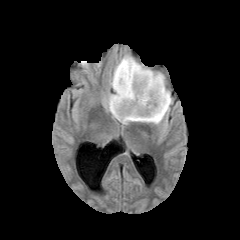
FLAIR MR.
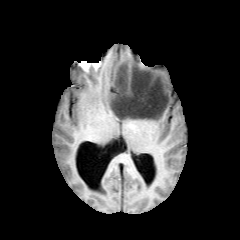
T1-weighted MRI.
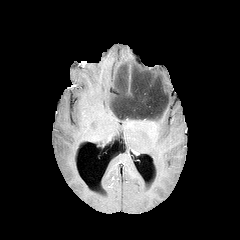
Post-contrast T1-weighted MR image.
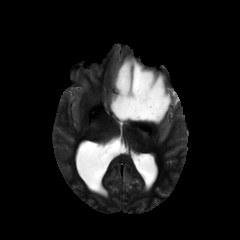
T2-weighted MR.
Non-enhancing tumor core: bounding box left=111, top=62, right=169, bottom=120.
Enhancing tumor: bounding box left=127, top=64, right=131, bottom=95.
Edema: bounding box left=105, top=54, right=173, bottom=126.